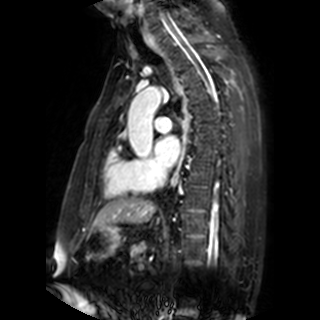 Image size 320x320 | MRI | Heart

Left atrium: rect(155, 136, 179, 166).